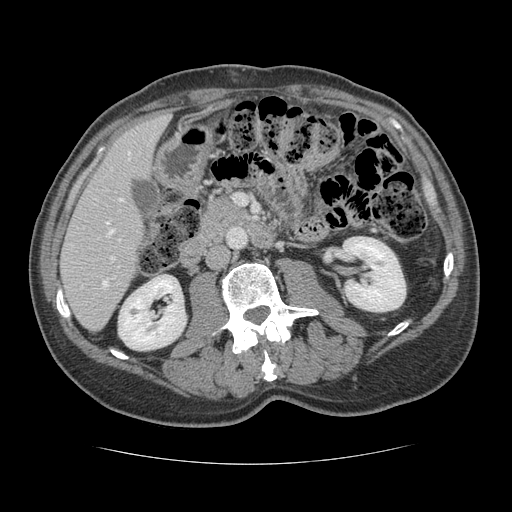
512x512; Abdomen; CT image
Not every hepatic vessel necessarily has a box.
Hepatic vessel = bbox(102, 280, 107, 286); bbox(108, 229, 113, 234); bbox(119, 198, 122, 200); bbox(106, 221, 109, 223); bbox(128, 152, 130, 159); bbox(110, 256, 113, 259).